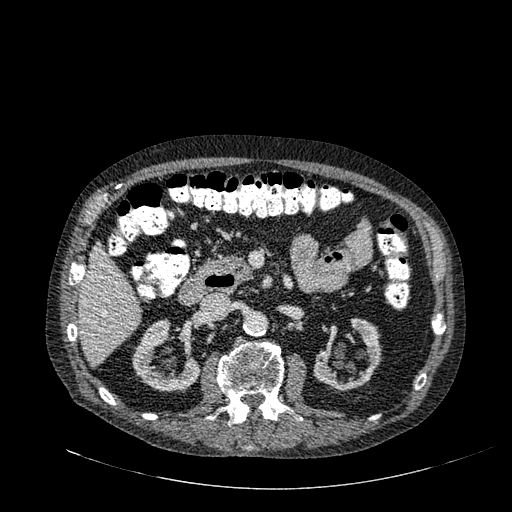 CT slice
Kidney: <bbox>132, 318, 200, 391</bbox>, <bbox>313, 318, 381, 390</bbox>.
Liver: <bbox>81, 244, 140, 367</bbox>.